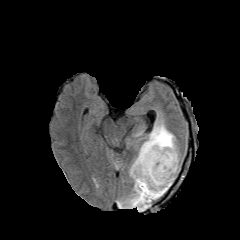
FLAIR magnetic resonance.
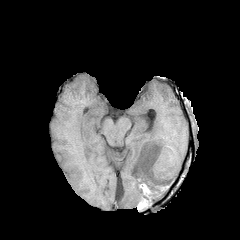
T1-weighted MR image.
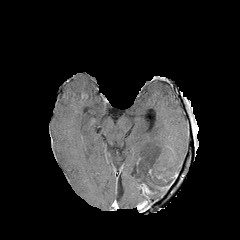
Post-contrast T1-weighted MR.
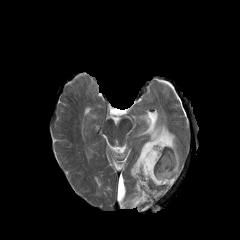
Same slice, T2-weighted MR image.
Brain
{"edema": ["<bbox>118, 117, 181, 211</bbox>"], "non-enhancing_tumor_core": ["<bbox>144, 150, 161, 181</bbox>", "<bbox>143, 190, 149, 203</bbox>", "<bbox>164, 176, 173, 188</bbox>"]}